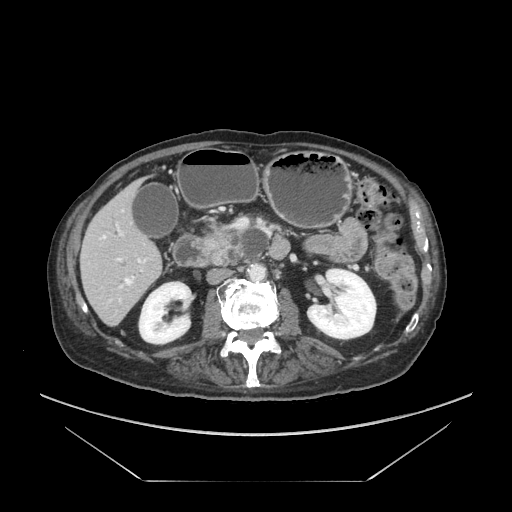 CT slice

Pancreatic tumor = x1=207 y1=234 x2=225 y2=254.
Pancreas = x1=205 y1=229 x2=242 y2=264.